Field of view 240 mm wide, 1.00 mm slice spacing. Head.
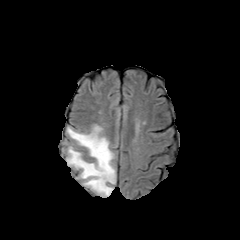
FLAIR MR.
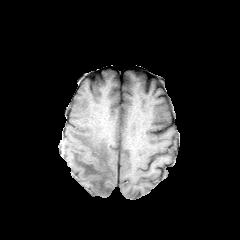
T1-weighted MRI.
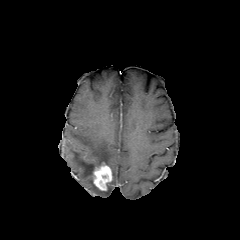
Post-contrast T1-weighted magnetic resonance.
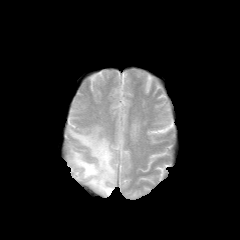
Same slice, T2-weighted MR.
Non-enhancing tumor core: bounding box bbox=[89, 162, 107, 175].
Edema: bounding box bbox=[67, 126, 115, 195].
Enhancing tumor: bounding box bbox=[92, 163, 112, 190].